CT slice. 512x512. 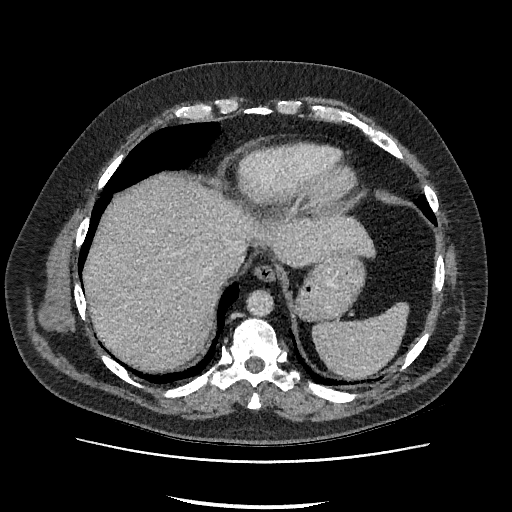 Segmented structures:
• liver: rect(86, 178, 374, 367)